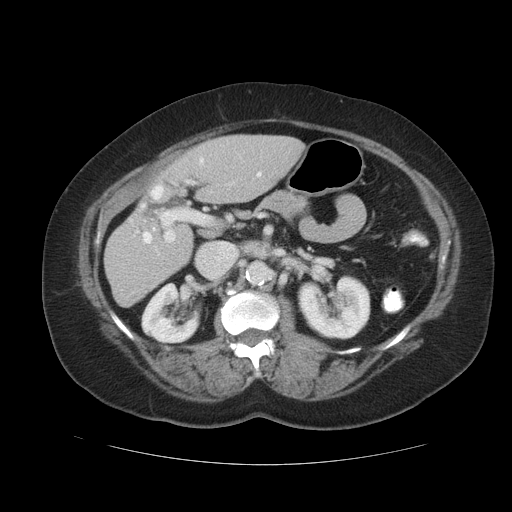 CT; 512x512 px

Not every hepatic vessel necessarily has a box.
{"hepatic_vessel": ["bbox(200, 159, 203, 163)", "bbox(257, 173, 260, 175)", "bbox(153, 228, 155, 230)", "bbox(143, 232, 151, 242)", "bbox(141, 204, 145, 207)", "bbox(160, 211, 206, 242)", "bbox(153, 187, 161, 197)"]}